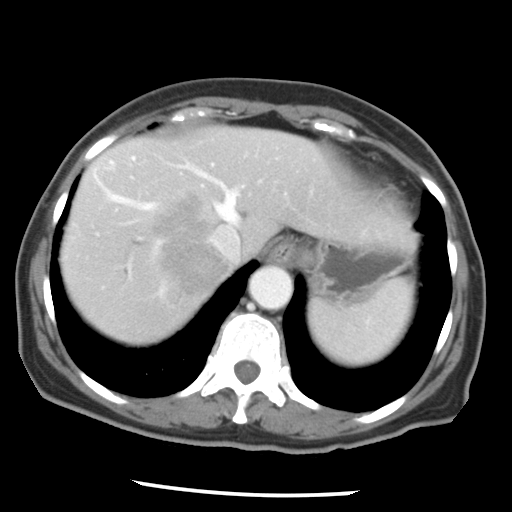
Computed tomography, Liver

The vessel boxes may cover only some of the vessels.
Findings:
• hepatic vessel: <box>103,160,115,169</box>, <box>92,167,157,211</box>, <box>179,163,245,260</box>, <box>130,156,135,160</box>
• liver tumor: <box>148,191,224,303</box>